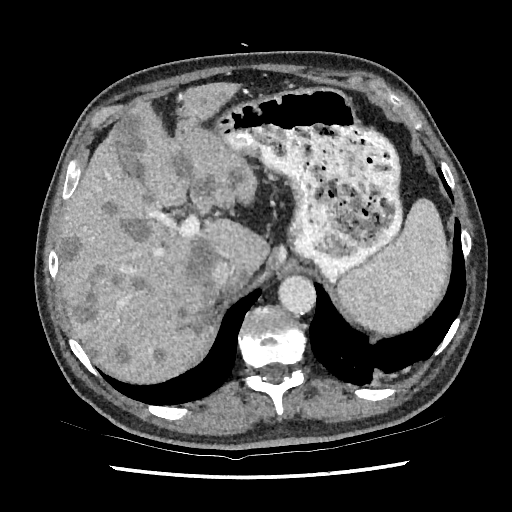
Computed tomography; 512x512; Abdomen
<segmentation>
  <focal_liver_lesion>112 113 146 182, 241 271 247 280, 173 147 246 201, 152 347 167 362, 85 341 99 359, 217 90 228 102, 114 343 130 363, 175 235 219 335, 100 201 117 216, 59 235 83 266, 195 96 207 108, 65 264 150 322, 119 217 157 241</focal_liver_lesion>
  <liver>198 220 267 289, 59 84 255 382</liver>
</segmentation>